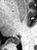

Hippocampus | MRI slice
Posterior hippocampus — 7, 37, 19, 44.